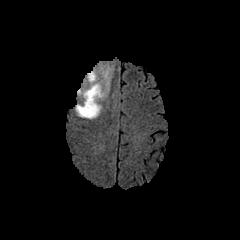
FLAIR MR.
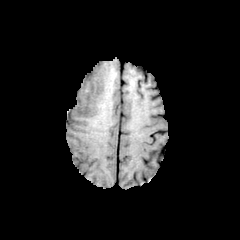
T1-weighted MR image.
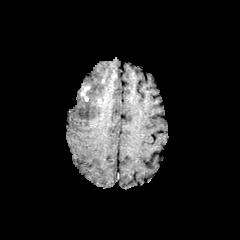
Post-contrast T1-weighted MR image.
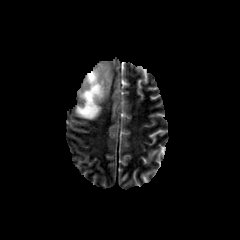
T2-weighted magnetic resonance.
240x240
Edema: region(75, 69, 106, 119); region(101, 67, 109, 85).